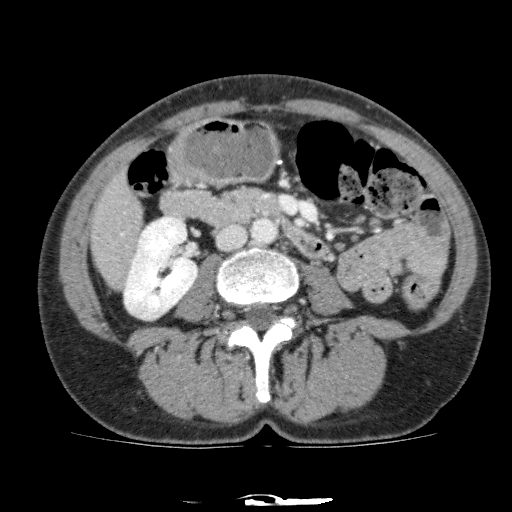 Computed tomography
The kidney lies within (124, 217, 196, 318). The liver is at (90, 167, 144, 290).